Liver. CT image. Image size 512x512. Slice 370/751. 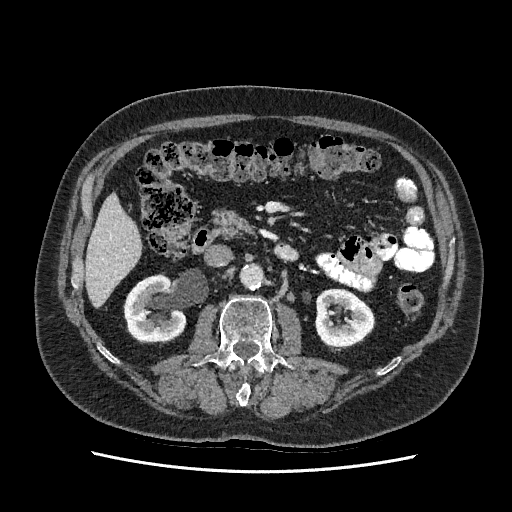 Kidney: bounding box 316, 289, 373, 346; 125, 276, 185, 340.
Liver: bounding box 85, 192, 141, 308.